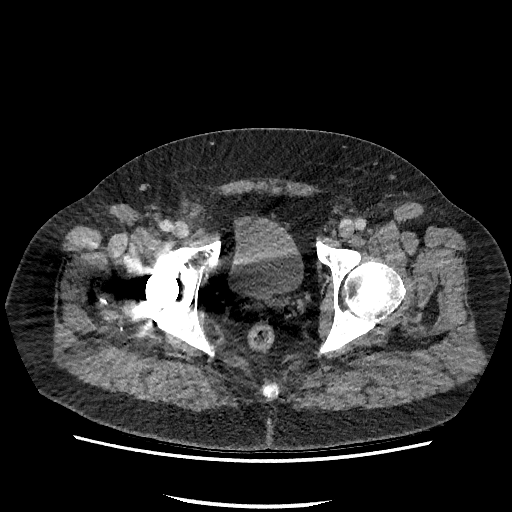
512x512 px, Computed tomography
urinary bladder: rect(230, 215, 303, 302)